Slice 44/155.
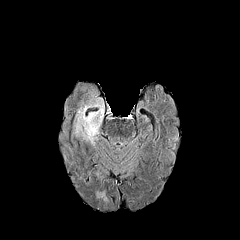
FLAIR MR.
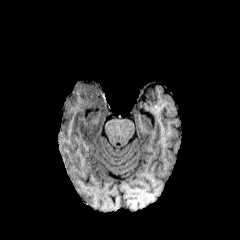
T1-weighted magnetic resonance of the same slice.
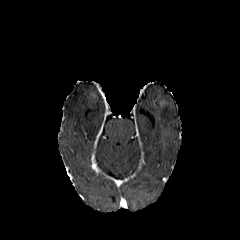
Post-contrast T1-weighted magnetic resonance.
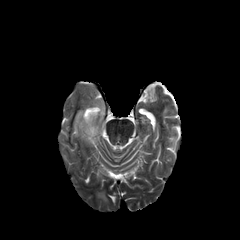
T2-weighted magnetic resonance.
The edema is located at region(75, 101, 104, 142).